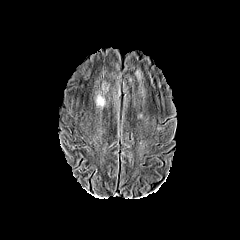
FLAIR MR.
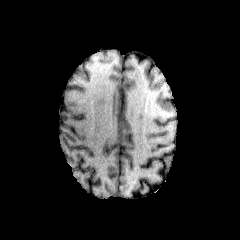
T1-weighted magnetic resonance.
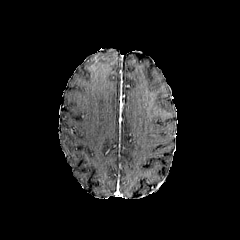
Post-contrast T1-weighted MR image of the same slice.
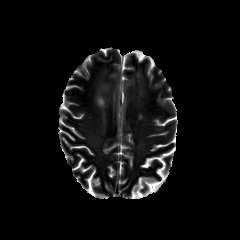
Same slice, T2-weighted MR.
Brain
The edema is located at left=97, top=96, right=104, bottom=106.